CT scan slice, Slice index 63, Image width 430 mm

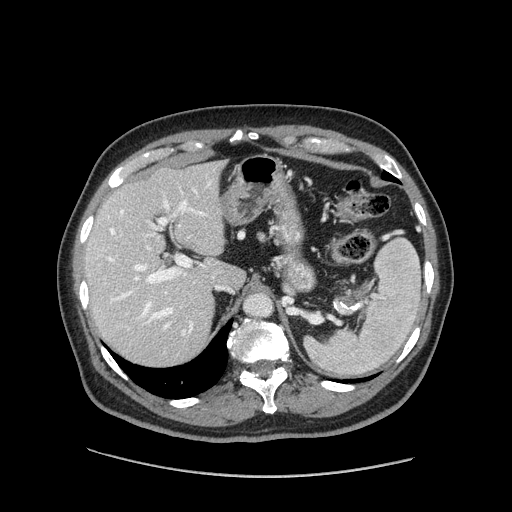

Pancreatic tumor = l=343, t=288, r=364, b=303.
Pancreas = l=346, t=284, r=369, b=307.